CT image. Lung. Slice 100 of 231. Field of view 395 mm wide, 1.24 mm slice spacing.

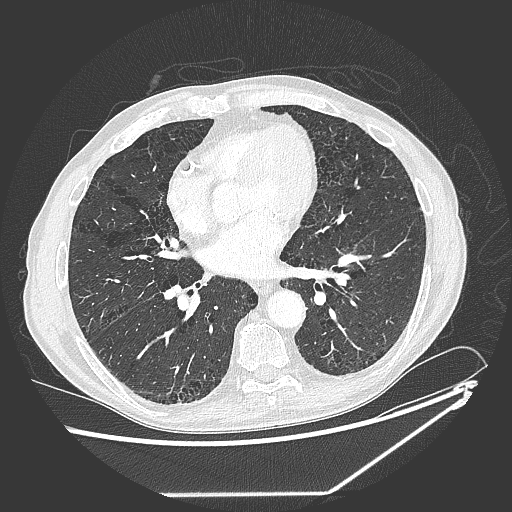
The lung tumor is located at rect(155, 196, 163, 207).